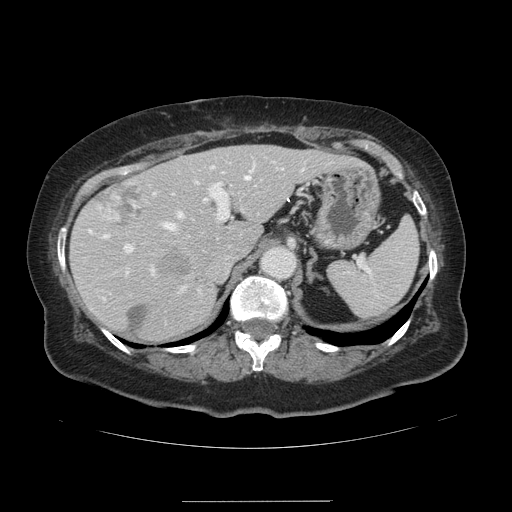
Liver | 512x512 | CT scan slice

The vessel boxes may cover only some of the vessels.
Liver tumor — region(161, 255, 190, 274); region(97, 180, 144, 230); region(129, 304, 147, 330).
Hepatic vessel — region(194, 180, 196, 183); region(249, 164, 254, 171); region(153, 192, 155, 194); region(245, 174, 249, 179); region(204, 182, 228, 219); region(89, 229, 91, 231); region(102, 234, 107, 237); region(126, 269, 127, 272); region(177, 212, 182, 216); region(163, 223, 175, 228); region(279, 167, 281, 169); region(301, 168, 303, 169); region(210, 166, 213, 168); region(124, 244, 131, 251); region(150, 267, 154, 272).